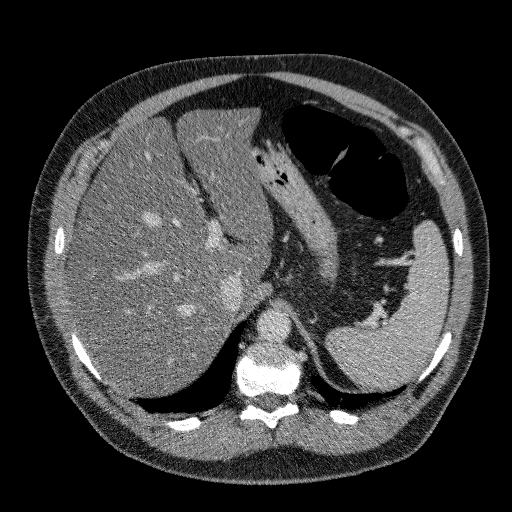 CT image
liver:
  - [67,108,272,395]